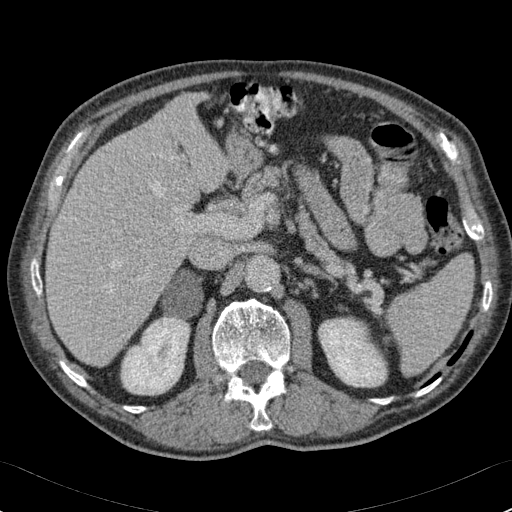

CT scan slice
2 kidney regions are located at region(319, 319, 386, 386); region(121, 317, 189, 394). The liver lies within region(46, 94, 226, 365).